CT image 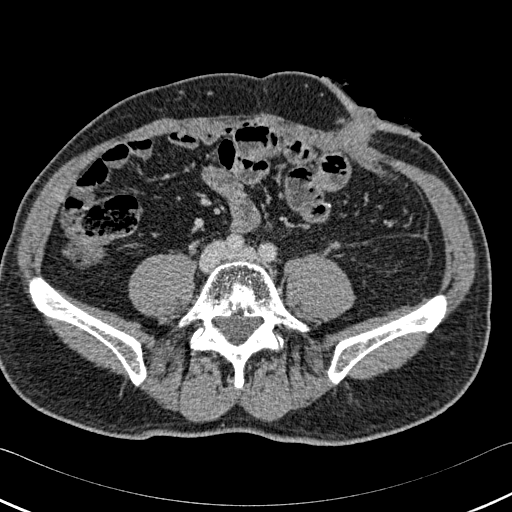
bone:
  - region(30, 278, 145, 385)
  - region(328, 296, 445, 383)
  - region(179, 260, 310, 388)